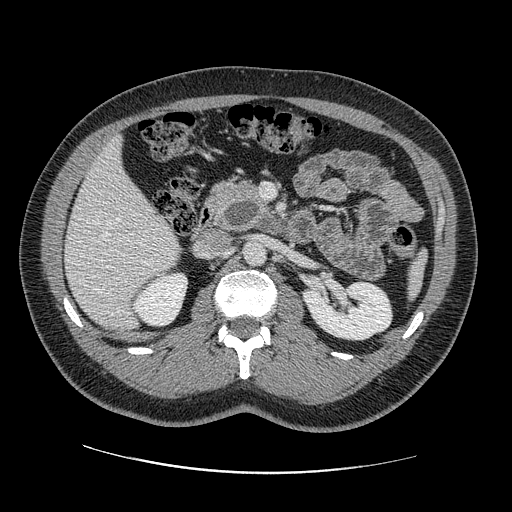

CT slice

The pancreas lies within [203, 178, 270, 231].